Slice index 488 | Computed tomography

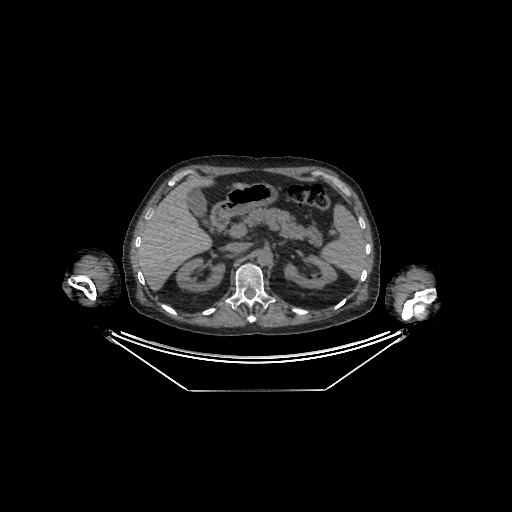
Liver — bbox=[234, 184, 248, 189]; bbox=[136, 176, 213, 289].
Kidney — bbox=[284, 254, 337, 288]; bbox=[176, 258, 224, 292].